Slice 71 of 155. 240x240. Brain.
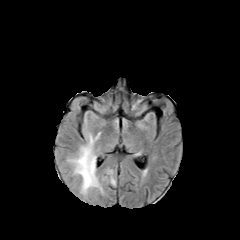
FLAIR MR.
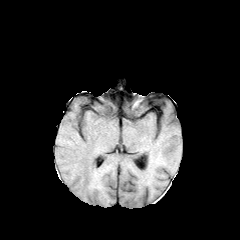
T1-weighted MR.
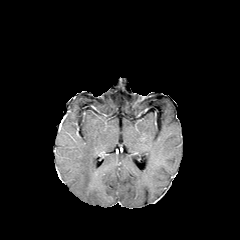
Post-contrast T1-weighted MR.
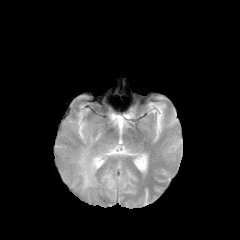
T2-weighted MRI of the same slice.
{
  "edema": [
    "left=102, top=169, right=116, bottom=186",
    "left=72, top=134, right=103, bottom=194"
  ]
}